CT slice
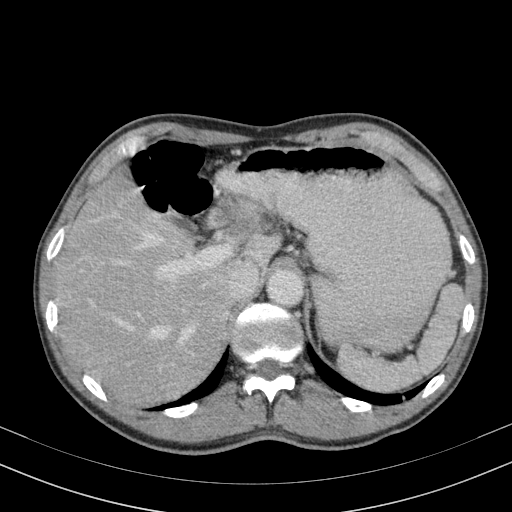
Liver = rect(54, 165, 279, 407).
Liver lesion = rect(223, 205, 240, 217).